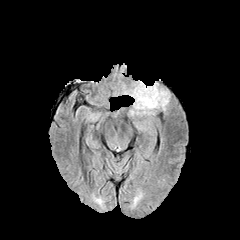
FLAIR MR image.
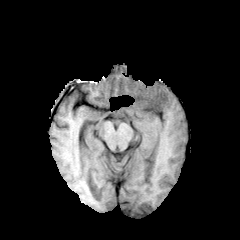
Same slice, T1-weighted MRI.
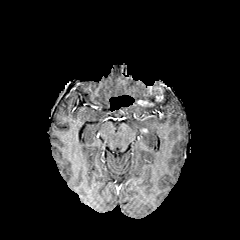
Post-contrast T1-weighted MR image.
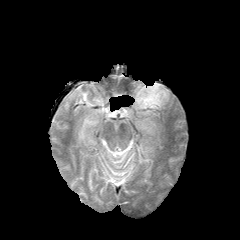
T2-weighted MR image.
Image size 240x240
Enhancing tumor: (left=137, top=98, right=154, bottom=106), (left=145, top=83, right=163, bottom=101).
Edema: (left=134, top=87, right=170, bottom=111), (left=132, top=84, right=147, bottom=100).
Non-enhancing tumor core: (left=141, top=94, right=159, bottom=104).